CT image.

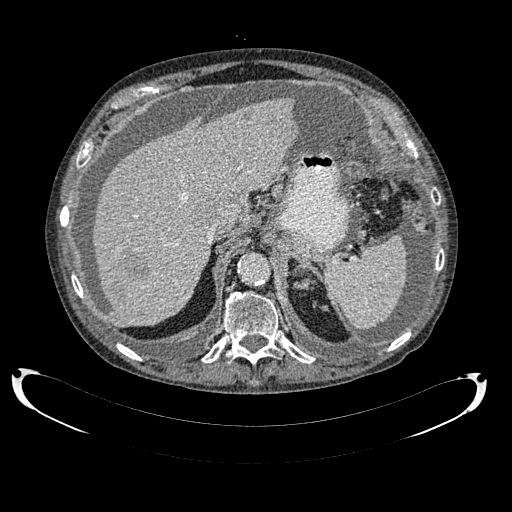

liver:
  - bbox(93, 97, 295, 325)
focal_liver_lesion:
  - bbox(195, 196, 215, 224)
  - bbox(123, 250, 147, 278)
  - bbox(285, 125, 294, 136)
  - bbox(109, 283, 124, 301)